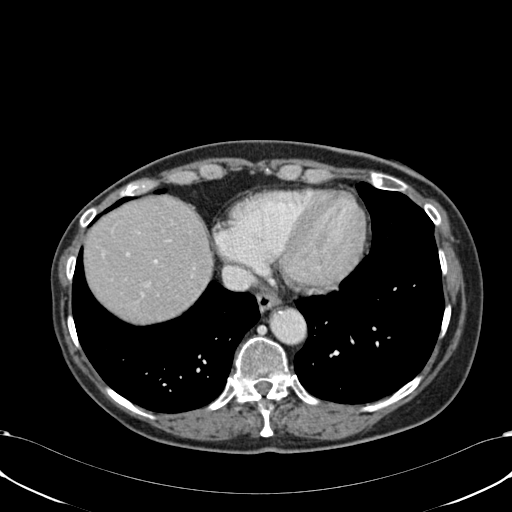
CT
Liver: l=84, t=196, r=211, b=321.